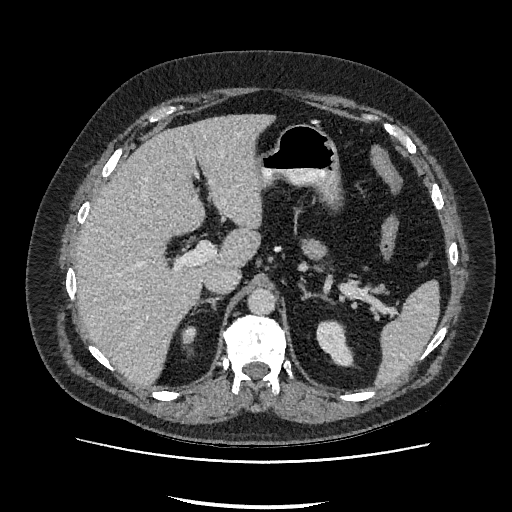
Abdomen. 512x512. CT.

kidney: box(317, 323, 350, 364) | liver: box(76, 115, 273, 384)